CT 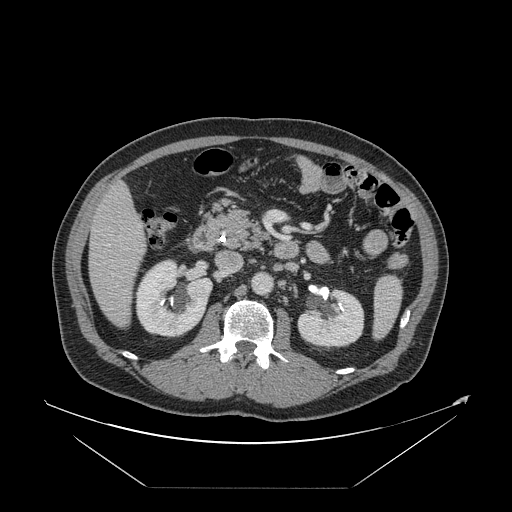 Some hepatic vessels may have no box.
Hepatic vessel = {"x1": 107, "y1": 245, "x2": 109, "y2": 246}.